FLAIR MRI.
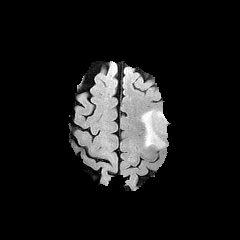
T1-weighted MRI.
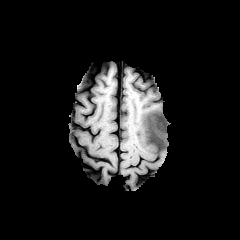
Post-contrast T1-weighted magnetic resonance.
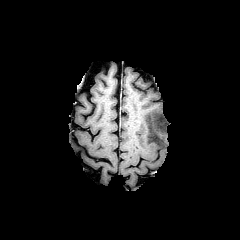
T2-weighted MR image.
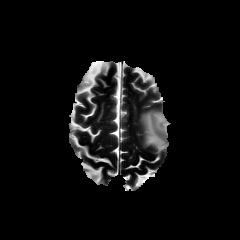
Head
Non-enhancing tumor core = bbox(142, 111, 155, 142).
Edema = bbox(145, 109, 167, 149).